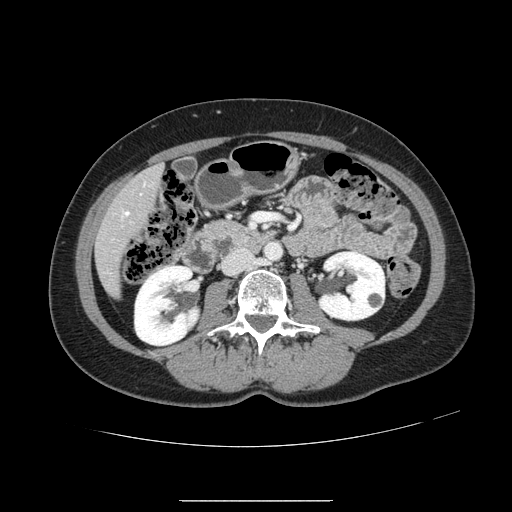

CT scan slice. Image size 512x512.

Pancreas: box(198, 219, 266, 264).
Pancreatic tumor: box(213, 236, 233, 255).